CT scan slice, Slice 208/537

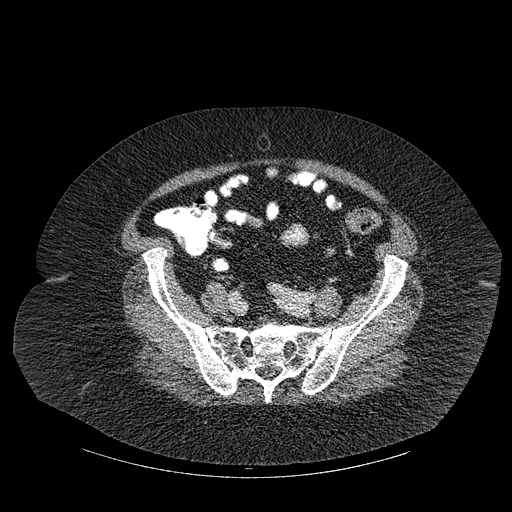 Annotated regions:
- bone: <bbox>143, 247, 407, 402</bbox>